FLAIR MR image.
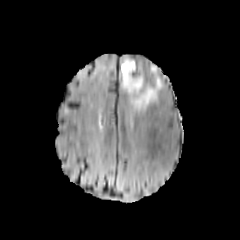
T1-weighted magnetic resonance.
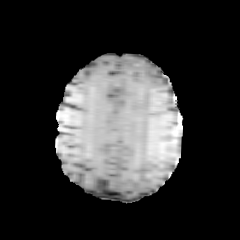
Post-contrast T1-weighted MR.
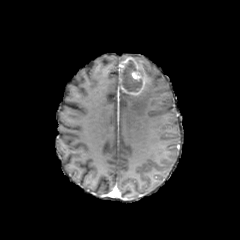
T2-weighted magnetic resonance.
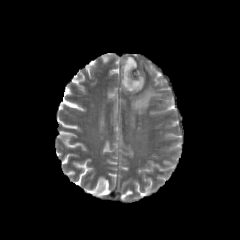
Non-enhancing tumor core — (120,60,143,92).
Enhancing tumor — (120,56,146,84), (120,85,143,94).
Edema — (129,64,163,114).